FLAIR MRI.
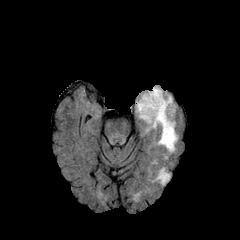
T1-weighted MR image.
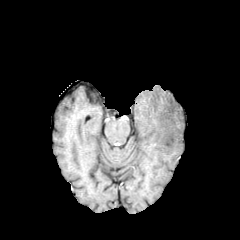
Post-contrast T1-weighted magnetic resonance.
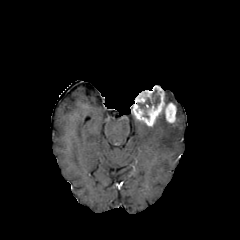
T2-weighted MR image.
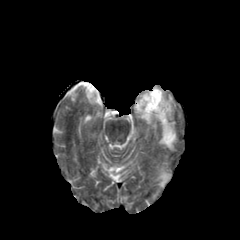
Non-enhancing tumor core: bounding box (138,99,151,109).
Edema: bounding box (151,116,177,152), (165,93,172,102), (157,167,170,184).
Enhancing tumor: bounding box (133,85,176,126).